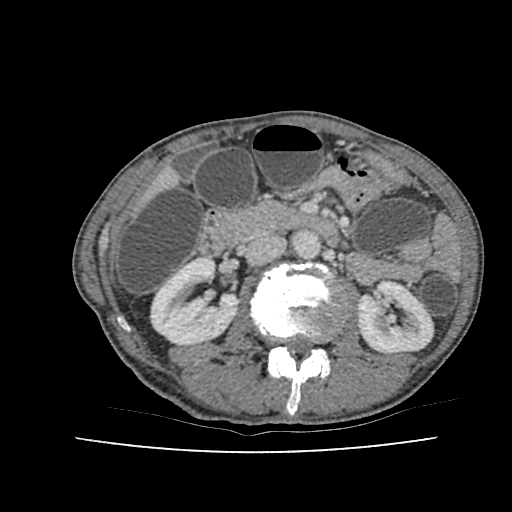 512x512; Computed tomography

<segmentation>
  <liver>(x1=146, y1=174, x2=173, y2=199)</liver>
  <kidney>(x1=151, y1=258, x2=237, y2=344), (x1=359, y1=282, x2=432, y2=352)</kidney>
</segmentation>